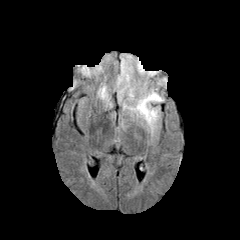
FLAIR MR image.
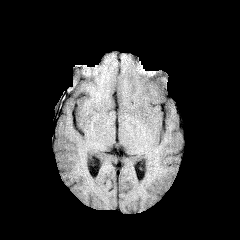
T1-weighted MR image.
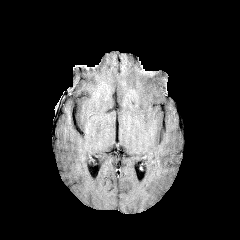
Post-contrast T1-weighted magnetic resonance of the same slice.
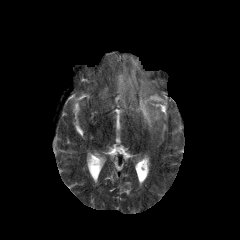
Same slice, T2-weighted magnetic resonance.
Head
2 edema regions appear at {"x1": 131, "y1": 88, "x2": 163, "y2": 130}, {"x1": 116, "y1": 60, "x2": 136, "y2": 98}.